Field of view 393 mm wide, 1.50 mm slice spacing, Computed tomography, Liver 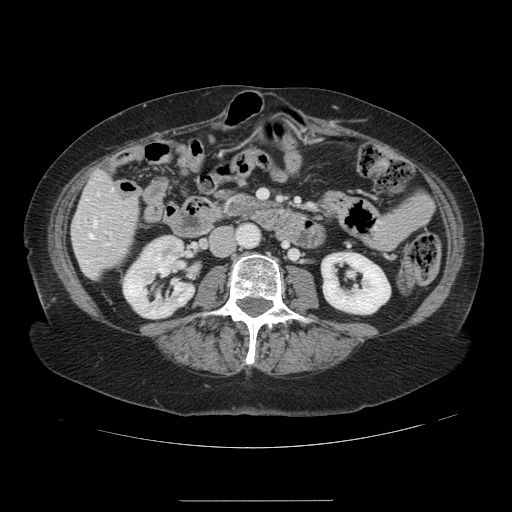
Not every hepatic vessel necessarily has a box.
<segmentation>
  <hepatic_vessel>[89,234,93,237], [97,193,98,194], [106,243,108,244], [93,218,95,223]</hepatic_vessel>
</segmentation>